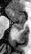 MR image; 31x54 px
The anterior hippocampus is bounded by <box>7,8,25,23</box>. The posterior hippocampus is located at <box>14,23,24,30</box>.